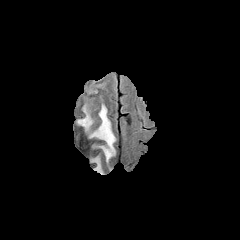
FLAIR MRI.
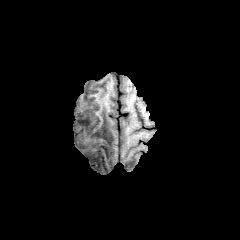
T1-weighted magnetic resonance.
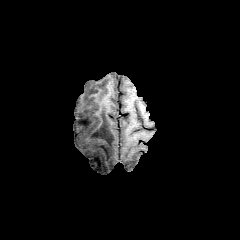
Same slice, post-contrast T1-weighted magnetic resonance.
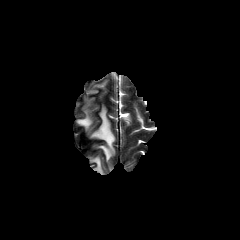
T2-weighted MR image of the same slice.
Edema: bounding box (92, 155, 103, 173), (77, 104, 115, 163).